CT slice

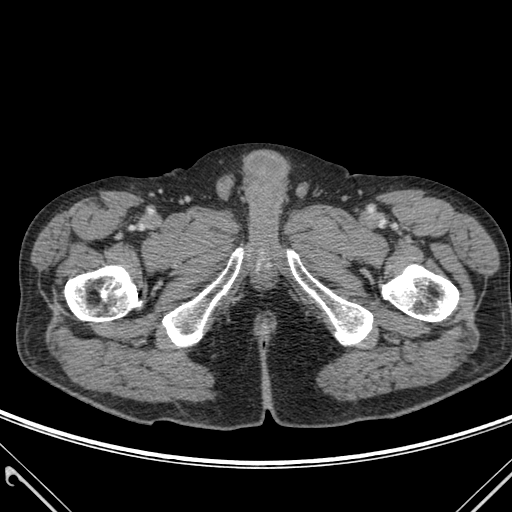 bone: box=[65, 266, 141, 321]; box=[382, 264, 458, 321]; box=[162, 248, 242, 346]; box=[287, 251, 372, 344]